Slice index 130
FLAIR MR image.
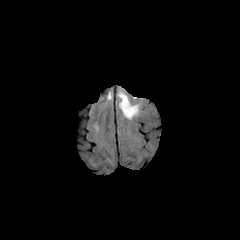
T1-weighted magnetic resonance.
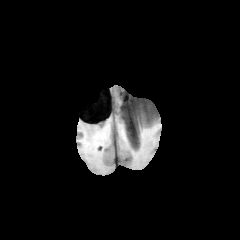
Post-contrast T1-weighted MR image.
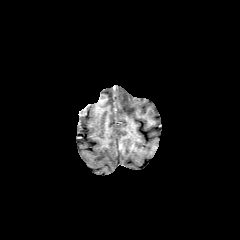
T2-weighted magnetic resonance.
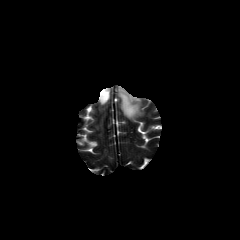
<segmentation>
  <edema>(x1=117, y1=88, x2=141, y2=120)</edema>
</segmentation>